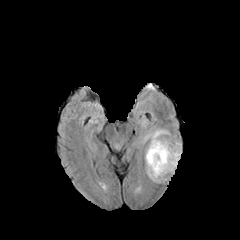
FLAIR MR.
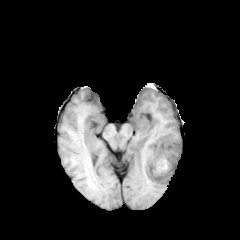
Same slice, T1-weighted MR.
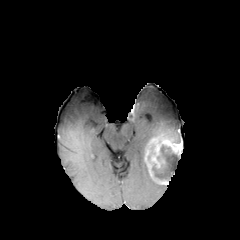
Post-contrast T1-weighted magnetic resonance.
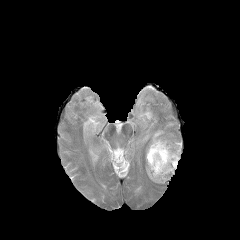
T2-weighted magnetic resonance.
Head
2 edema regions are bounded by box(134, 123, 180, 153); box(141, 118, 149, 128). 2 non-enhancing tumor core regions are located at box(157, 137, 174, 143); box(145, 142, 179, 185). 2 enhancing tumor regions are bounded by box(151, 138, 160, 154); box(161, 139, 182, 154).